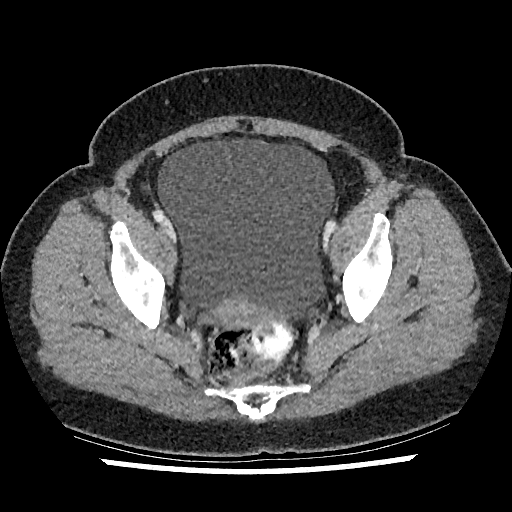

Computed tomography, Pelvis
The urinary bladder is located at box(158, 138, 334, 321).